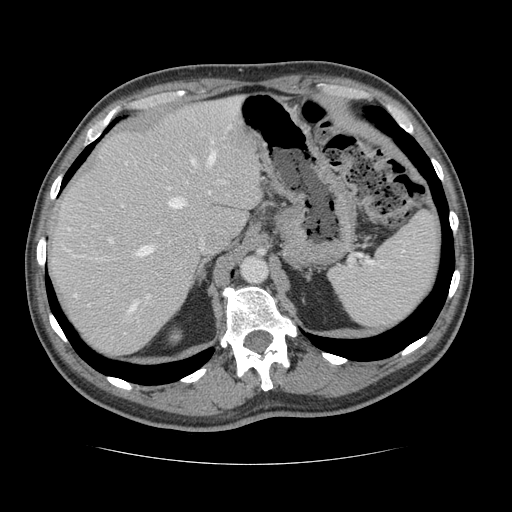 CT scan slice | 512x512

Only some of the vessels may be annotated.
Hepatic vessel — {"x1": 210, "y1": 139, "x2": 212, "y2": 143}, {"x1": 218, "y1": 180, "x2": 224, "y2": 182}, {"x1": 146, "y1": 294, "x2": 149, "y2": 302}, {"x1": 128, "y1": 303, "x2": 136, "y2": 312}, {"x1": 137, "y1": 246, "x2": 152, "y2": 255}, {"x1": 74, "y1": 294, "x2": 77, "y2": 296}, {"x1": 228, "y1": 125, "x2": 231, "y2": 128}, {"x1": 209, "y1": 191, "x2": 210, "y2": 193}, {"x1": 125, "y1": 162, "x2": 126, "y2": 163}, {"x1": 191, "y1": 158, "x2": 195, "y2": 164}, {"x1": 168, "y1": 187, "x2": 169, "y2": 188}, {"x1": 157, "y1": 231, "x2": 158, "y2": 232}, {"x1": 168, "y1": 198, "x2": 184, "y2": 207}, {"x1": 208, "y1": 152, "x2": 214, "y2": 164}, {"x1": 109, "y1": 238, "x2": 112, "y2": 242}.